Brain, 240x240
FLAIR MR image.
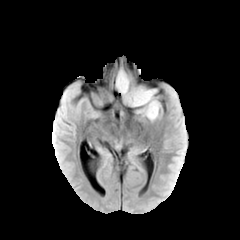
T1-weighted magnetic resonance.
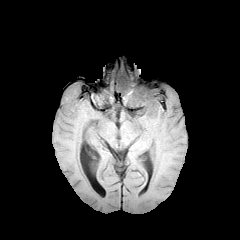
Post-contrast T1-weighted MRI.
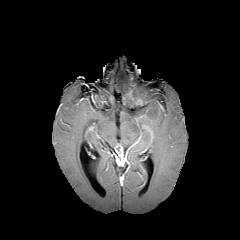
T2-weighted MR image.
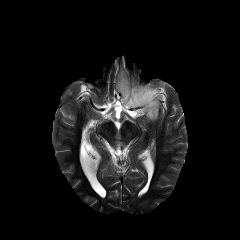
* enhancing tumor: box=[132, 98, 143, 104]
* edema: box=[134, 89, 161, 120]; box=[116, 71, 130, 97]
* non-enhancing tumor core: box=[124, 88, 153, 109]